CT image
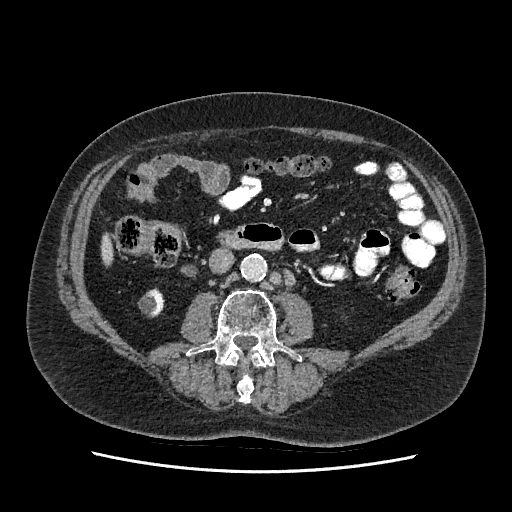
• liver: {"x1": 103, "y1": 235, "x2": 112, "y2": 263}
• kidney: {"x1": 151, "y1": 291, "x2": 162, "y2": 313}